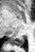
Hippocampus, Magnetic resonance
posterior_hippocampus:
  - (9, 37, 24, 46)